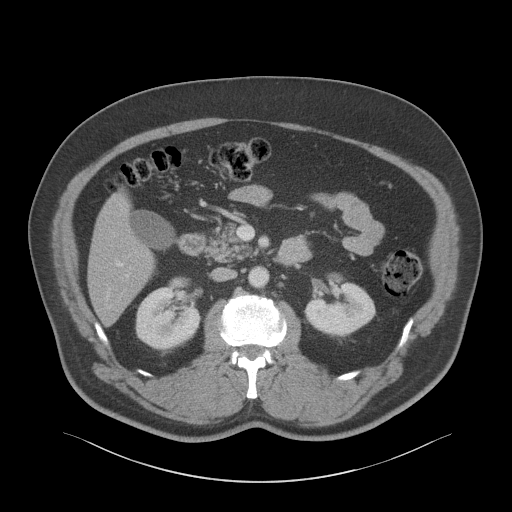

CT image, Liver
* liver: [x1=88, y1=199, x2=153, y2=320]
* kidney: [x1=137, y1=279, x2=199, y2=348], [x1=306, y1=280, x2=374, y2=335]